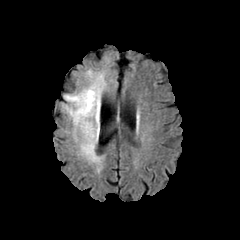
FLAIR magnetic resonance.
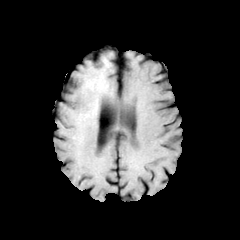
T1-weighted MR image of the same slice.
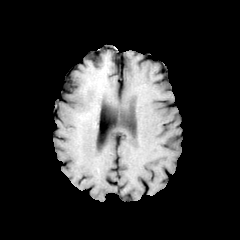
Post-contrast T1-weighted MR image.
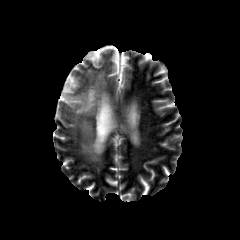
T2-weighted MR.
Edema at (91, 73, 106, 87), (64, 86, 100, 163).
Non-enhancing tumor core at (76, 84, 103, 124).